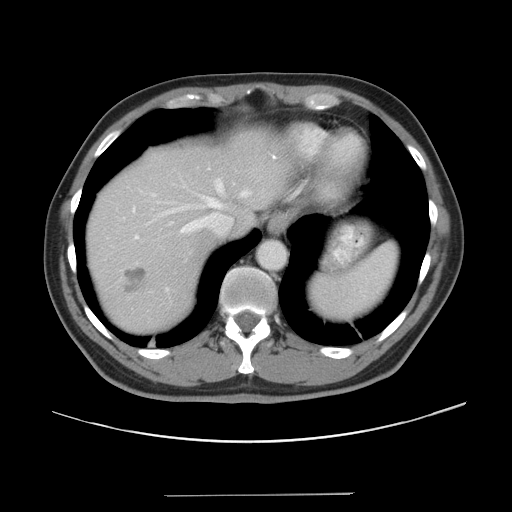
CT scan slice | Liver
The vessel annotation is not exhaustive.
<segmentation>
  <hepatic_vessel>l=162, t=205, r=201, b=214; l=135, t=236, r=138, b=237; l=169, t=222, r=172, b=224; l=214, t=179, r=223, b=191; l=239, t=190, r=250, b=197; l=203, t=196, r=221, b=207; l=165, t=288, r=167, b=290; l=181, t=219, r=203, b=231; l=151, t=193, r=154, b=195; l=133, t=207, r=134, b=211</hepatic_vessel>
  <liver_tumor>l=124, t=267, r=146, b=295</liver_tumor>
</segmentation>